512x512 px. CT scan slice. 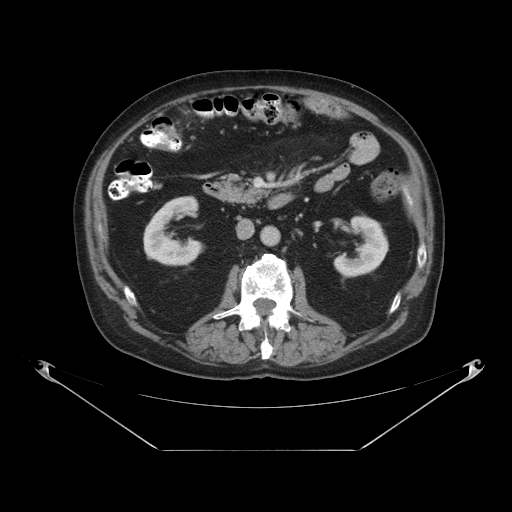
- colon tumor: [164,127,175,137], [156,143,168,150]